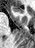

Magnetic resonance; Medial temporal lobe
<segmentation>
  <anterior_hippocampus>left=11, top=5, right=25, bottom=12</anterior_hippocampus>
</segmentation>